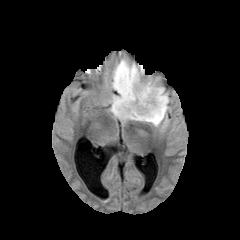
FLAIR MR.
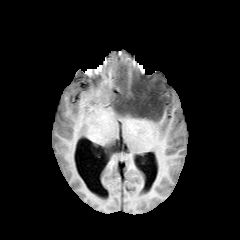
T1-weighted MR of the same slice.
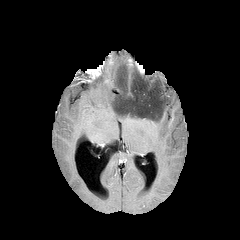
Post-contrast T1-weighted MR image of the same slice.
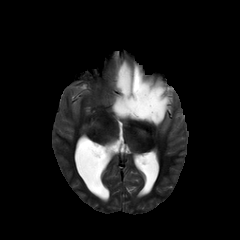
Same slice, T2-weighted MRI.
non-enhancing tumor core: [113, 65, 167, 121] | edema: [109, 57, 171, 128]